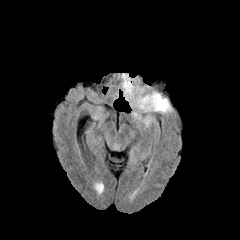
FLAIR MRI.
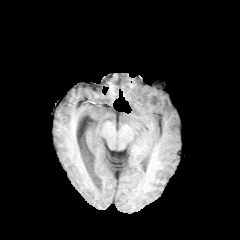
Same slice, T1-weighted MR.
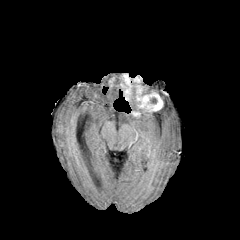
Post-contrast T1-weighted MR image.
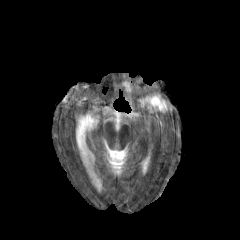
T2-weighted magnetic resonance.
Brain
3 enhancing tumor regions are located at [x1=136, y1=85, x2=162, y2=111], [x1=133, y1=76, x2=142, y2=82], [x1=119, y1=73, x2=132, y2=101]. 2 edema regions appear at [x1=129, y1=85, x2=171, y2=113], [x1=144, y1=115, x2=152, y2=126].